Slice 379/455 | Abdomen | CT slice | 512x512 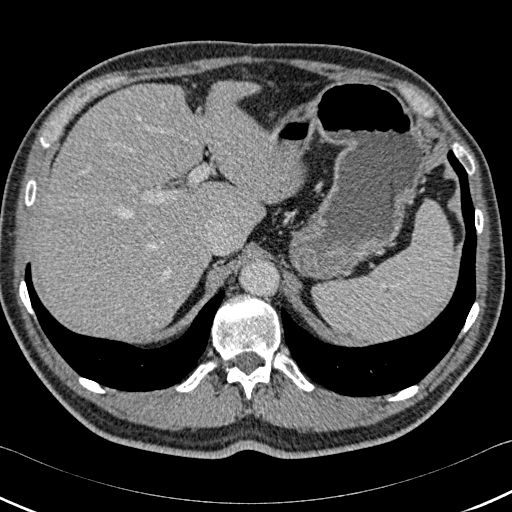
<segmentation>
  <liver>[35, 81, 302, 340]</liver>
  <lung>[280, 150, 476, 396], [25, 263, 224, 391]</lung>
  <bone>[176, 362, 216, 392], [19, 281, 33, 313], [453, 143, 474, 174], [388, 386, 418, 400], [40, 137, 49, 147], [475, 209, 483, 233], [79, 378, 104, 393], [25, 180, 36, 205], [273, 353, 313, 391], [212, 295, 280, 398], [463, 302, 478, 332]</bone>
</segmentation>